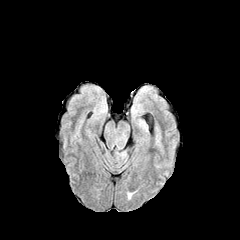
FLAIR MRI.
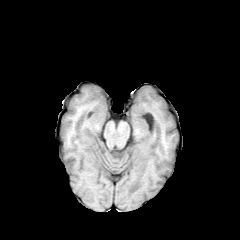
Same slice, T1-weighted magnetic resonance.
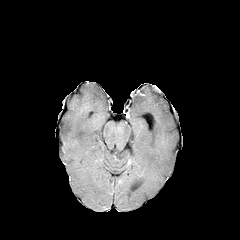
Post-contrast T1-weighted MR.
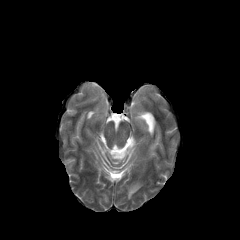
Same slice, T2-weighted magnetic resonance.
edema:
  - left=114, top=146, right=126, bottom=160